Field of view 240x240 mm, Head
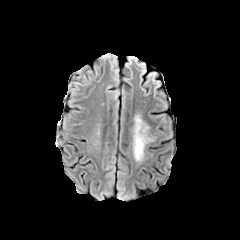
FLAIR magnetic resonance.
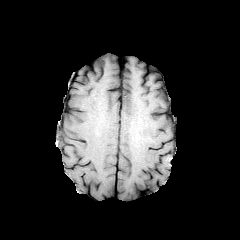
T1-weighted MRI.
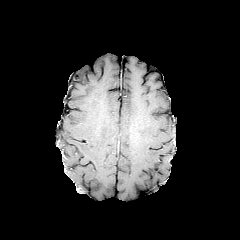
Post-contrast T1-weighted MR image.
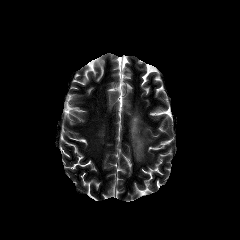
T2-weighted MR image.
The edema is located at region(132, 118, 146, 161).